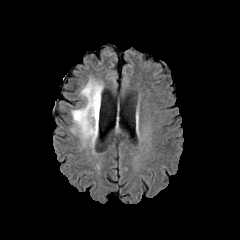
FLAIR MR image.
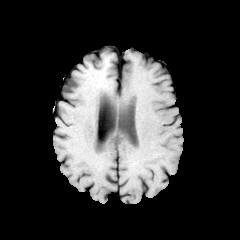
T1-weighted magnetic resonance of the same slice.
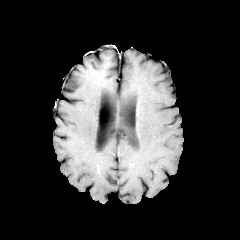
Post-contrast T1-weighted MR.
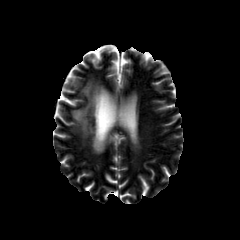
T2-weighted magnetic resonance of the same slice.
edema:
  - (71, 78, 103, 147)